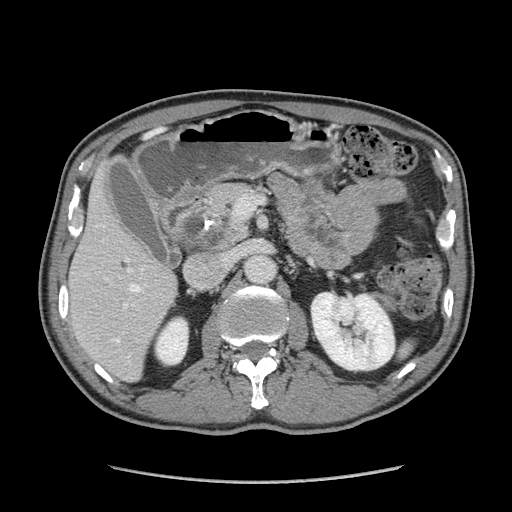
Computed tomography. The pancreatic tumor appears at (182, 212, 222, 249). The pancreas lies within (172, 182, 268, 253).